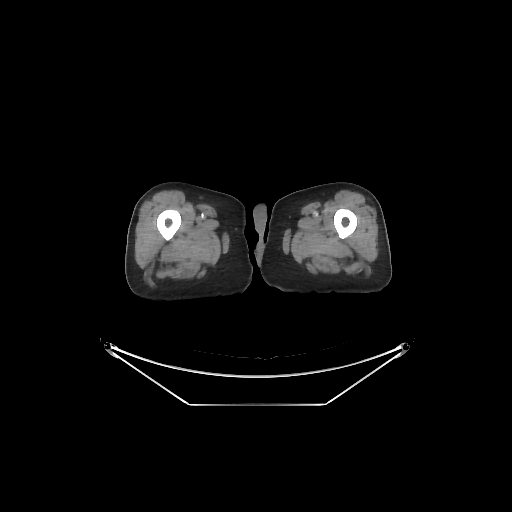 CT slice

2 bone regions appear at 157,209,180,240; 334,208,356,238.